Image width 406 mm. CT image. Abdomen. 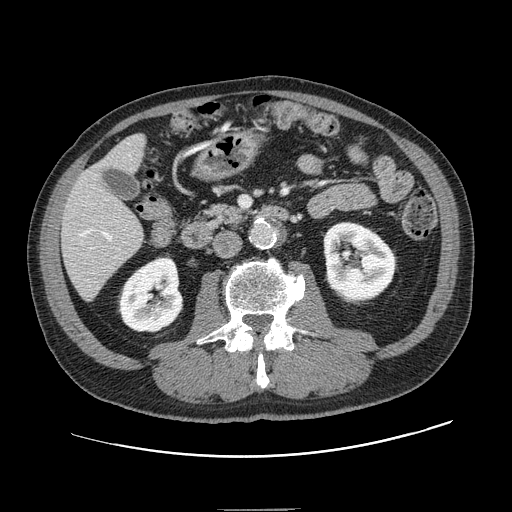

The pancreas lies within (x1=195, y1=203, x2=252, y2=230).